CT image; Image width 330 mm

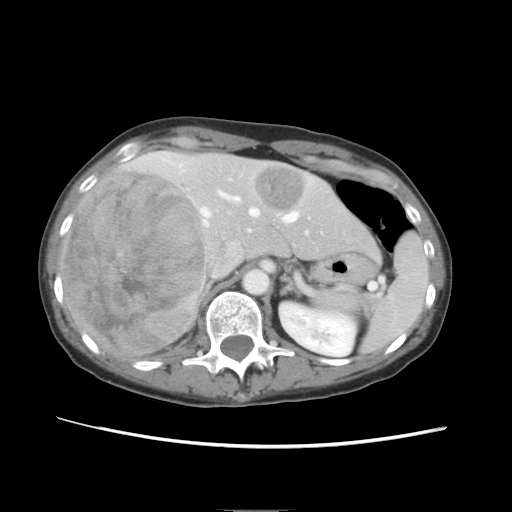 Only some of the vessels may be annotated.
{"hepatic_vessel": ["201:207:209:224", "218:190:238:200", "179:164:182:172", "250:207:258:215", "284:212:297:221", "306:231:307:233"], "liver_tumor": ["254:165:305:211", "60:168:207:356"]}